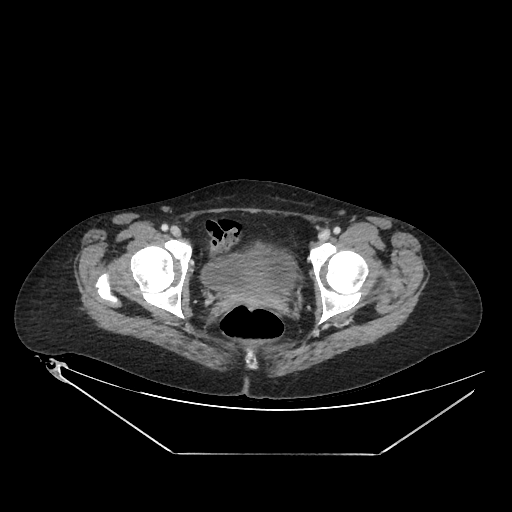

Lower abdomen | CT | Image size 512x512
The urinary bladder is at 201,241,298,295.